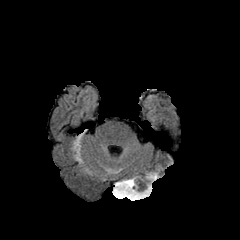
FLAIR MR.
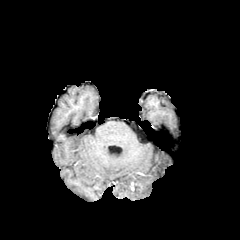
T1-weighted MR.
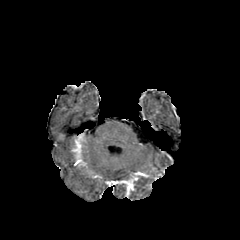
Post-contrast T1-weighted MRI of the same slice.
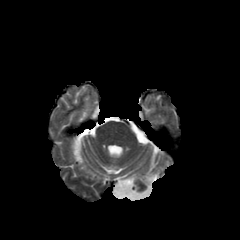
T2-weighted MR.
The enhancing tumor is at {"x1": 116, "y1": 176, "x2": 137, "y2": 195}. The edema is bounded by {"x1": 124, "y1": 184, "x2": 151, "y2": 199}. 2 non-enhancing tumor core regions are located at {"x1": 130, "y1": 180, "x2": 140, "y2": 196}, {"x1": 114, "y1": 184, "x2": 126, "y2": 196}.